FLAIR MRI.
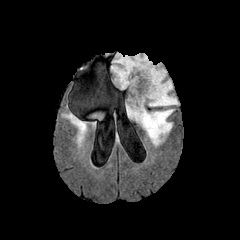
T1-weighted MR.
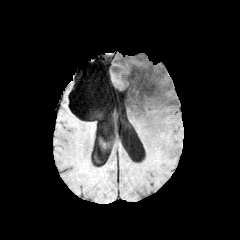
Post-contrast T1-weighted magnetic resonance.
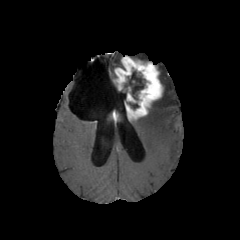
T2-weighted MRI.
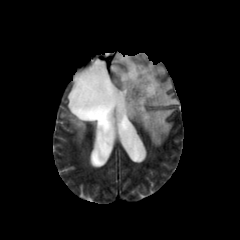
240x240.
Annotated regions:
- edema: <box>92,112,102,119</box>, <box>69,115,85,142</box>, <box>133,64,178,145</box>, <box>111,53,122,73</box>
- enhancing tumor: <box>114,56,163,118</box>
- non-enhancing tumor core: <box>122,71,143,107</box>